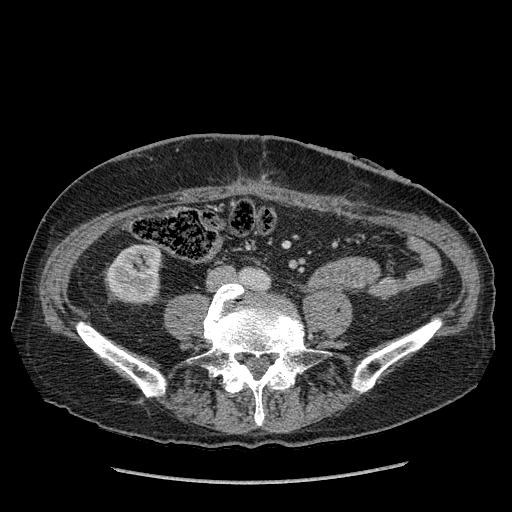 Abdomen | Computed tomography

{"kidney": ["(left=107, top=245, right=160, bottom=301)"]}